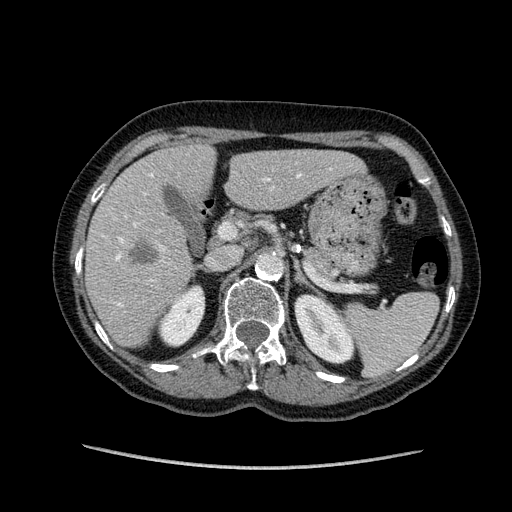

CT image
Annotated regions:
- liver: bbox(223, 151, 358, 209); bbox(86, 147, 214, 342)
- liver lesion: bbox(128, 242, 161, 265)
- kidney: bbox(161, 287, 203, 344); bbox(295, 296, 352, 362)